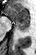
Medial temporal lobe | MR image
<segmentation>
  <anterior_hippocampus>region(7, 6, 29, 26)</anterior_hippocampus>
  <posterior_hippocampus>region(17, 27, 28, 30)</posterior_hippocampus>
</segmentation>